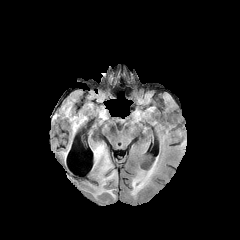
FLAIR magnetic resonance.
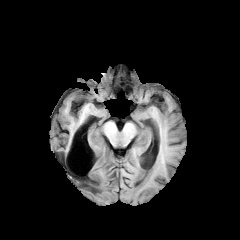
T1-weighted magnetic resonance of the same slice.
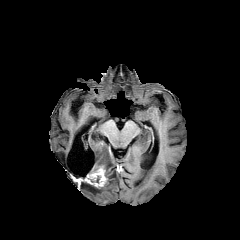
Post-contrast T1-weighted MR image of the same slice.
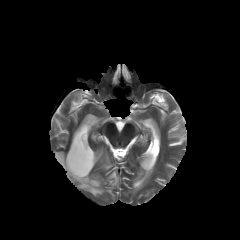
Same slice, T2-weighted MR.
Image size 240x240.
Edema at l=57, t=149, r=68, b=158; l=134, t=172, r=151, b=181; l=88, t=184, r=114, b=196; l=90, t=141, r=117, b=185.
Enhancing tumor at l=94, t=166, r=105, b=186.
Non-enhancing tumor core at l=84, t=164, r=101, b=184.